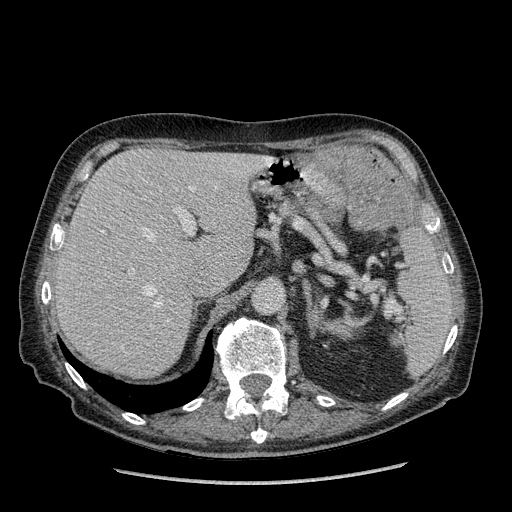
Liver, CT image
Liver: <box>56,150,259,377</box>.